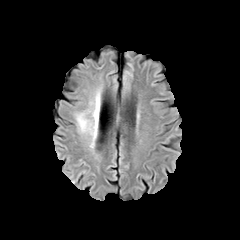
FLAIR MR image.
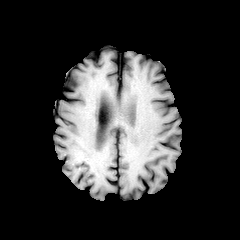
Same slice, T1-weighted MR.
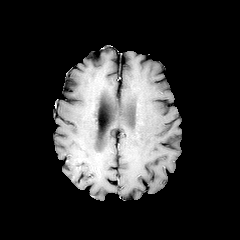
Post-contrast T1-weighted MR of the same slice.
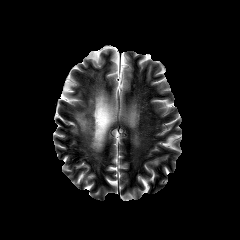
Same slice, T2-weighted MR.
Brain
Edema = 74, 87, 101, 149.